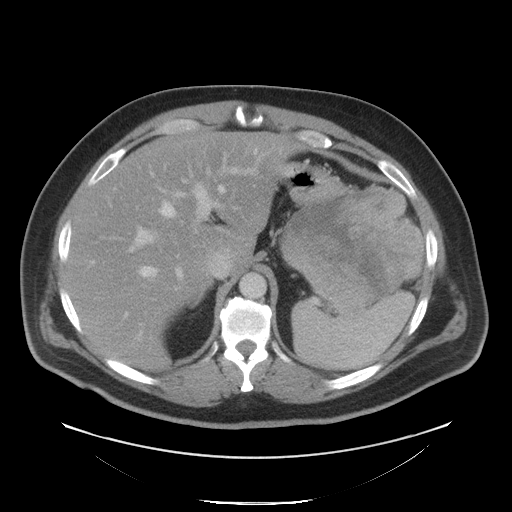

CT slice
The pancreatic tumor lies within bbox=[282, 186, 423, 309]. 2 pancreas regions are bounded by bbox=[339, 306, 367, 312]; bbox=[340, 190, 360, 197].